CT 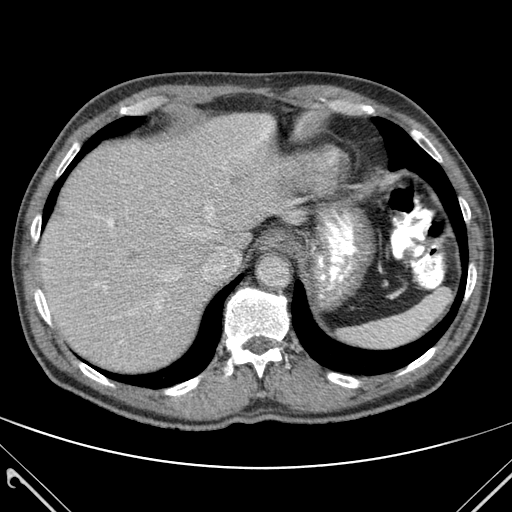
Lung: 43 117 142 223, 102 275 241 388, 291 117 467 374.
Hepatic lesion: 230 175 237 184.
Liver: 40 113 303 373.
Bone: 31 216 40 240, 225 288 288 376, 166 378 198 395, 460 199 470 220, 401 348 434 373, 412 130 441 161, 328 373 358 387, 465 265 476 297, 35 290 50 324, 56 143 78 175, 79 363 110 385.